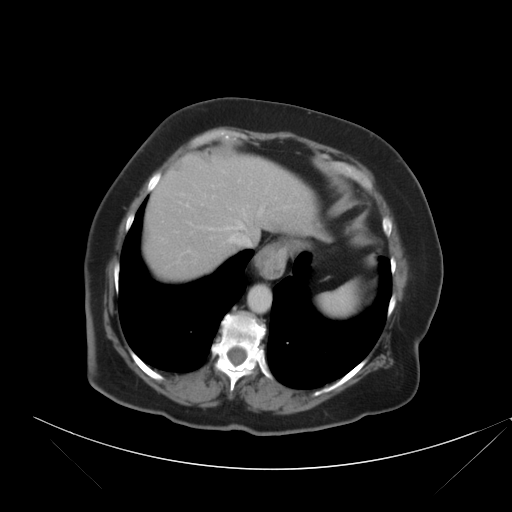 Liver; Computed tomography; Image size 512x512
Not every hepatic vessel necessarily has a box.
Annotated regions:
- hepatic vessel: (x1=186, y1=203, x2=188, y2=206), (x1=189, y1=222, x2=190, y2=223), (x1=248, y1=243, x2=251, y2=245), (x1=223, y1=223, x2=248, y2=243), (x1=213, y1=195, x2=214, y2=197), (x1=206, y1=227, x2=211, y2=229), (x1=258, y1=208, x2=262, y2=215), (x1=187, y1=249, x2=189, y2=251)